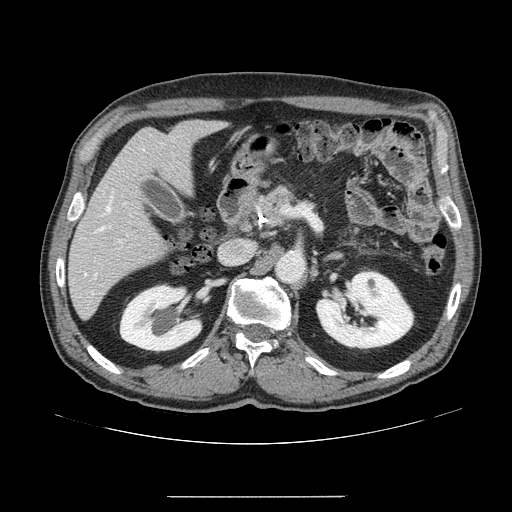
CT scan slice, Abdomen

• pancreas: box=[251, 183, 297, 230]